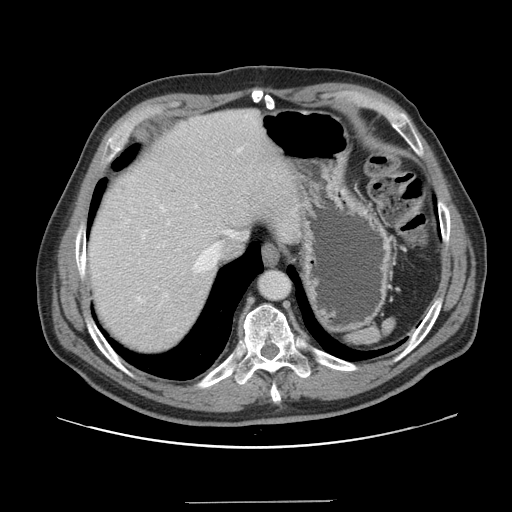

CT scan slice | 512x512

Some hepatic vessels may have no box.
Hepatic vessel — l=161, t=206, r=163, b=210; l=225, t=231, r=231, b=232; l=194, t=243, r=218, b=271.